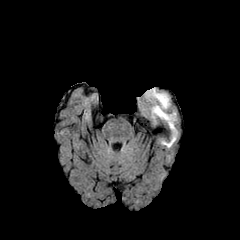
FLAIR MR image.
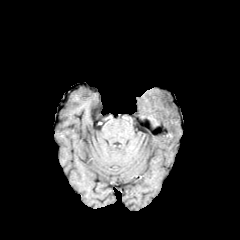
T1-weighted MRI.
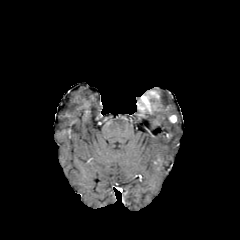
Post-contrast T1-weighted magnetic resonance of the same slice.
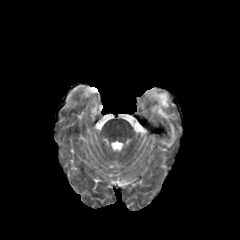
T2-weighted magnetic resonance.
240x240 px.
Segmented structures:
* enhancing tumor: {"x1": 138, "y1": 90, "x2": 161, "y2": 114}, {"x1": 169, "y1": 114, "x2": 176, "y2": 122}
* edema: {"x1": 153, "y1": 92, "x2": 177, "y2": 147}